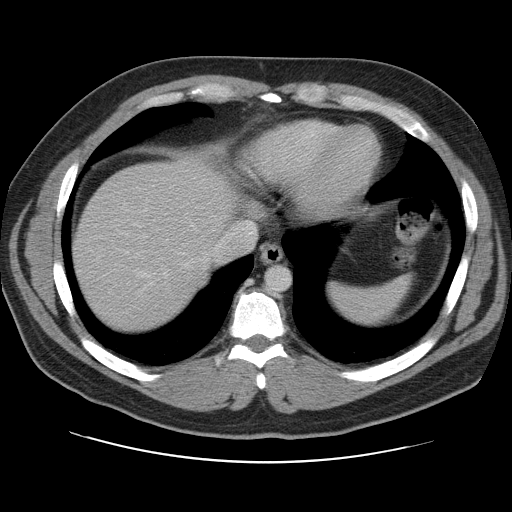 Abdomen | Computed tomography

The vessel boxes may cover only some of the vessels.
hepatic vessel: 150 282 152 284, 140 271 147 276, 222 216 229 217, 125 251 128 253, 170 186 172 187, 205 259 208 261, 163 272 167 277